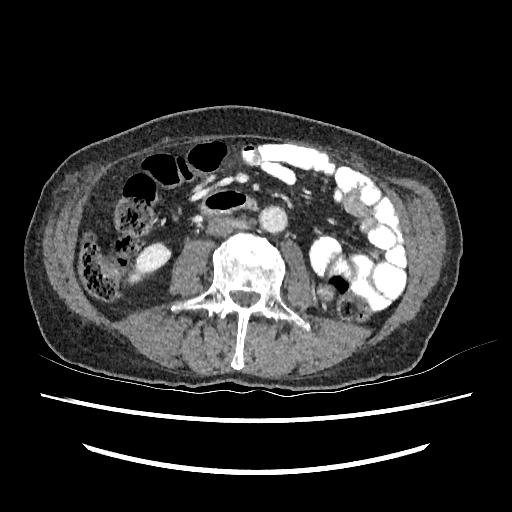
Abdomen | Computed tomography | Image size 512x512

Kidney: bounding box rect(137, 244, 170, 272).